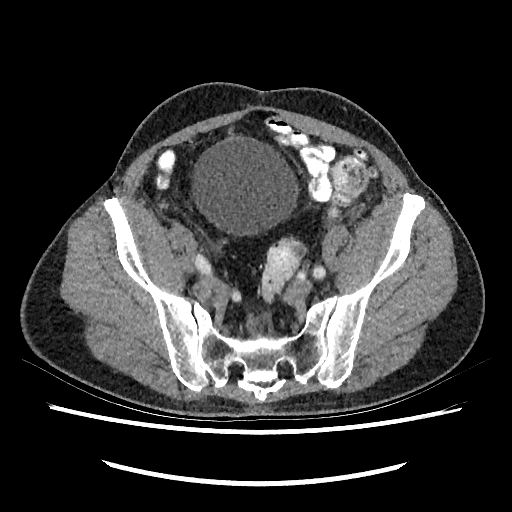
CT scan slice
Annotated regions:
* urinary bladder: left=192, top=131, right=299, bottom=236